FLAIR MRI.
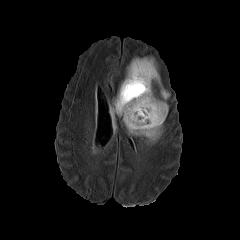
T1-weighted MRI.
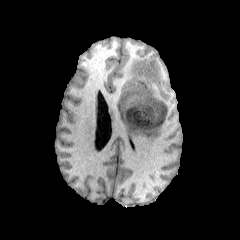
Post-contrast T1-weighted MR image.
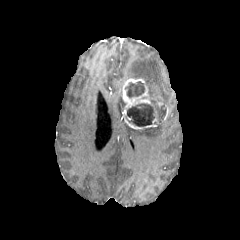
T2-weighted magnetic resonance.
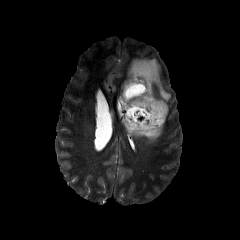
Brain; Image size 240x240
Annotated regions:
• non-enhancing tumor core: <bbox>125, 81, 144, 97</bbox>, <bbox>125, 104, 154, 128</bbox>, <bbox>155, 101, 166, 122</bbox>
• enhancing tumor: <bbox>122, 78, 163, 129</bbox>
• edema: <bbox>113, 88, 126, 112</bbox>, <bbox>124, 121, 163, 145</bbox>, <bbox>123, 58, 170, 104</bbox>